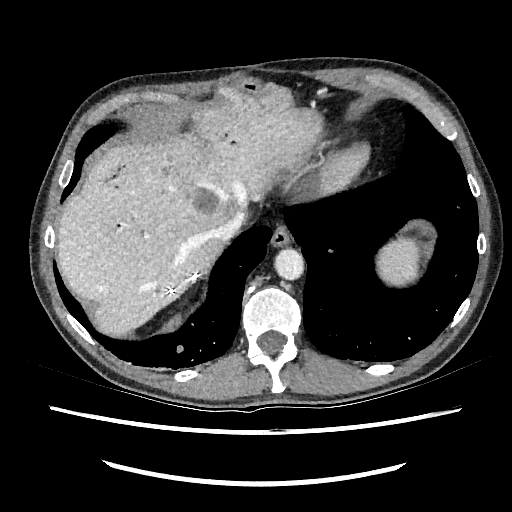

Computed tomography | 512x512 px | Abdomen
Liver = <box>58,89,322,333</box>.
Liver lesion = <box>189,187,218,214</box>.